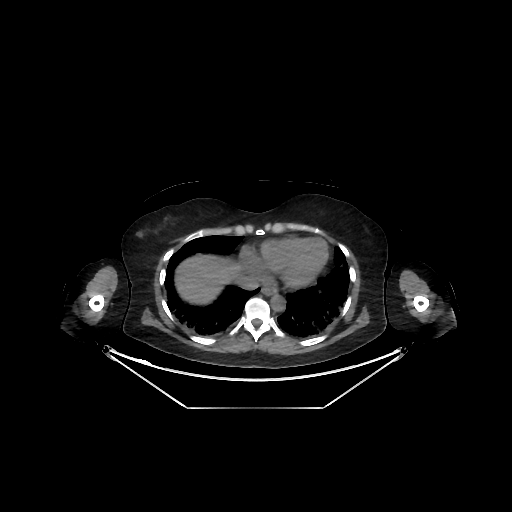

CT
{"liver": ["(175,254,248,303)"]}